Abdomen; Computed tomography; 512x512 px

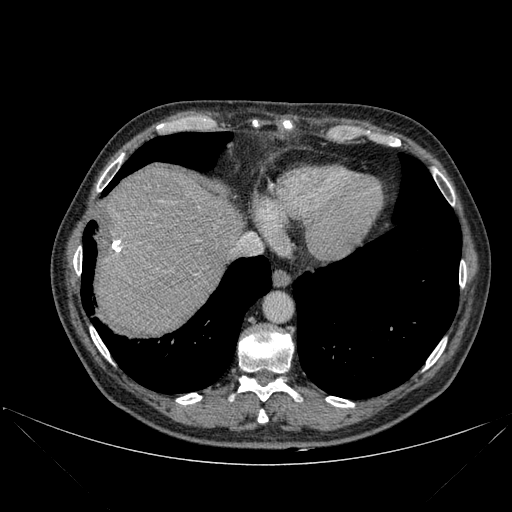

Annotated regions:
• liver: (x1=94, y1=170, x2=238, y2=338)
• bone: (x1=176, y1=393, x2=201, y2=404), (x1=90, y1=327, x2=111, y2=361), (x1=73, y1=246, x2=81, y2=275), (x1=283, y1=121, x2=291, y2=128), (x1=326, y1=396, x2=354, y2=407), (x1=459, y1=261, x2=466, y2=287), (x1=238, y1=376, x2=297, y2=400), (x1=239, y1=330, x2=293, y2=372), (x1=97, y1=153, x2=124, y2=191), (x1=389, y1=139, x2=400, y2=146), (x1=433, y1=168, x2=454, y2=205), (x1=425, y1=341, x2=446, y2=369), (x1=257, y1=409, x2=267, y2=423)
• lung: (x1=91, y1=256, x2=271, y2=393), (x1=81, y1=220, x2=96, y2=315), (x1=102, y1=132, x2=231, y2=195), (x1=293, y1=153, x2=461, y2=398)